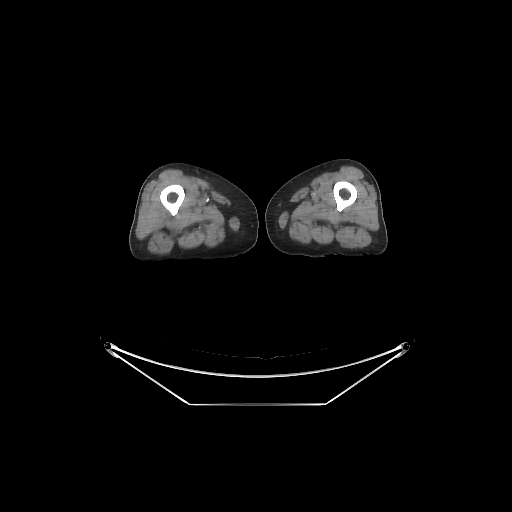 512x512; CT image

{
  "bone": [
    "(333, 180, 356, 211)",
    "(160, 184, 184, 215)"
  ]
}